FLAIR MR image.
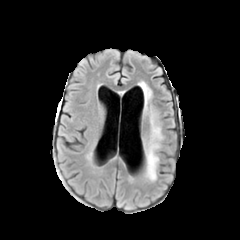
T1-weighted MRI.
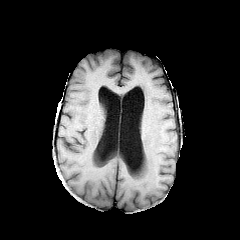
Post-contrast T1-weighted magnetic resonance.
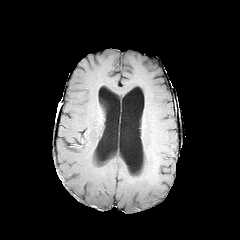
T2-weighted MR.
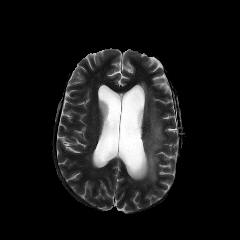
Head; 240x240
Edema: bounding box [143,111,162,180], [140,82,151,99].